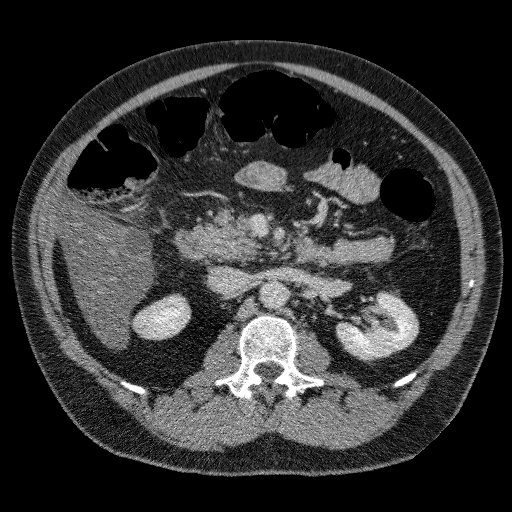
CT image
<segmentation>
  <liver_lesion>122,228,149,257</liver_lesion>
  <liver>57,192,151,346</liver>
  <kidney>136,297,187,336; 338,294,416,358</kidney>
</segmentation>